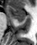 MR | Image size 37x45

posterior hippocampus: x1=18, y1=20, x2=23, y2=22 | anterior hippocampus: x1=6, y1=5, x2=24, y2=19